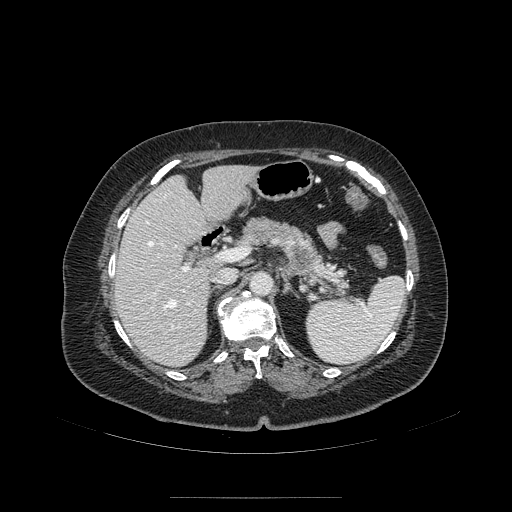

CT
pancreas:
  - (left=236, top=216, right=347, bottom=288)
pancreatic_tumor:
  - (left=290, top=246, right=318, bottom=272)